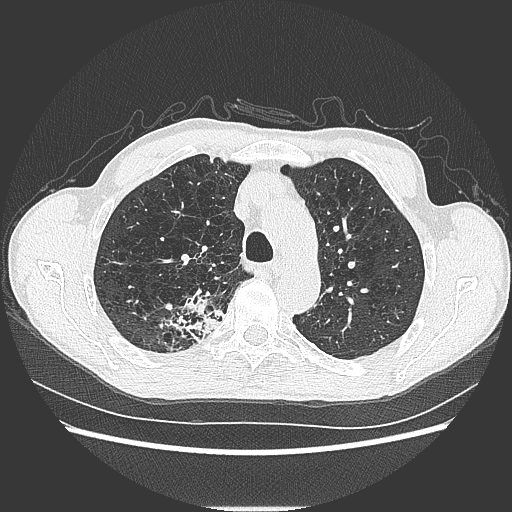
CT, Lung
{"lung_tumor": ["158:283:229:343"]}